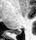

MRI; Medial temporal lobe
Posterior hippocampus: 11, 30, 21, 34.